FLAIR MRI.
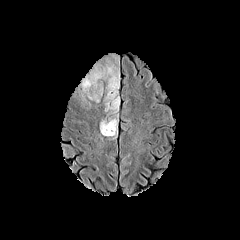
T1-weighted MR image.
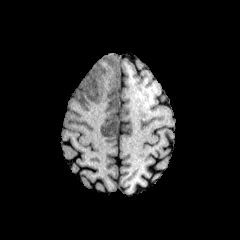
Post-contrast T1-weighted magnetic resonance.
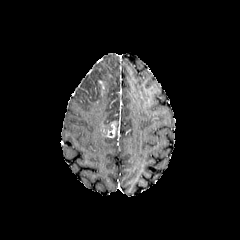
T2-weighted magnetic resonance.
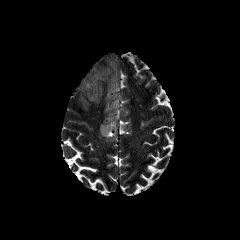
Annotated regions:
* edema: left=90, top=90, right=101, bottom=100; left=82, top=65, right=120, bottom=113
* enhancing tumor: left=106, top=121, right=117, bottom=137
* non-enhancing tumor core: left=103, top=122, right=112, bottom=134